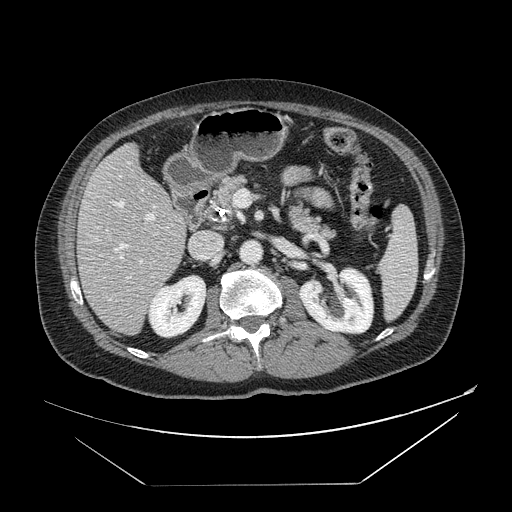
Abdomen, Computed tomography

2 pancreas regions are bounded by [213,177,245,214], [289,205,333,238].